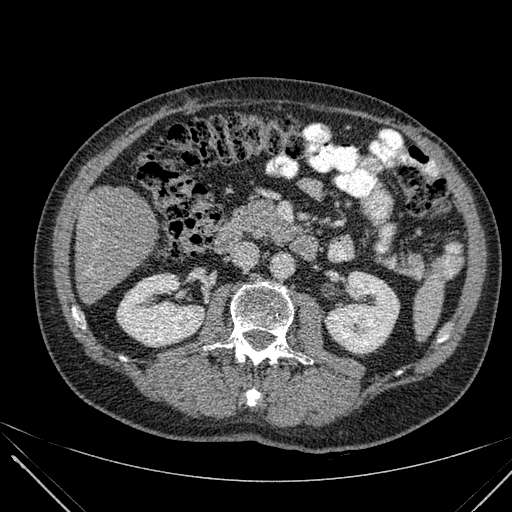 CT slice. 512x512.
Annotated regions:
* kidney: left=326, top=272, right=398, bottom=352; left=117, top=274, right=203, bottom=346
* liver: left=76, top=186, right=159, bottom=303